Image size 240x240 | Slice 53 of 155 | Brain | Field of view 240 mm wide, 1.00 mm slice spacing
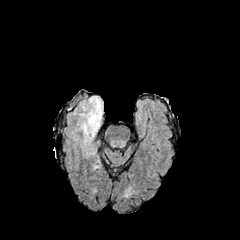
FLAIR MRI.
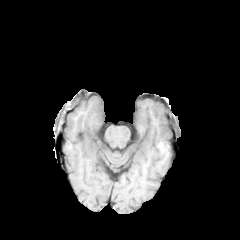
Same slice, T1-weighted MRI.
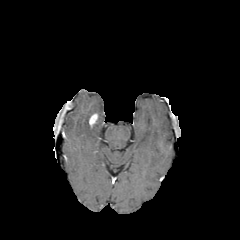
Same slice, post-contrast T1-weighted MR image.
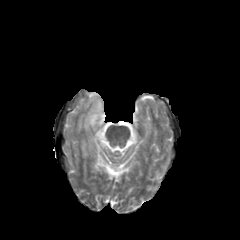
T2-weighted magnetic resonance of the same slice.
edema: (78,96,103,171) | enhancing tumor: (89,114,97,125)